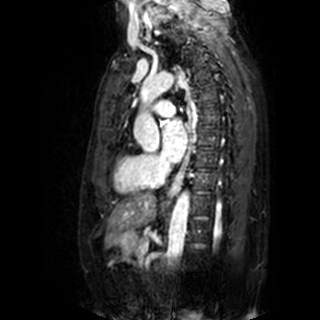
MR, Cardiac
Left atrium at x1=162 y1=119 x2=187 y2=162.